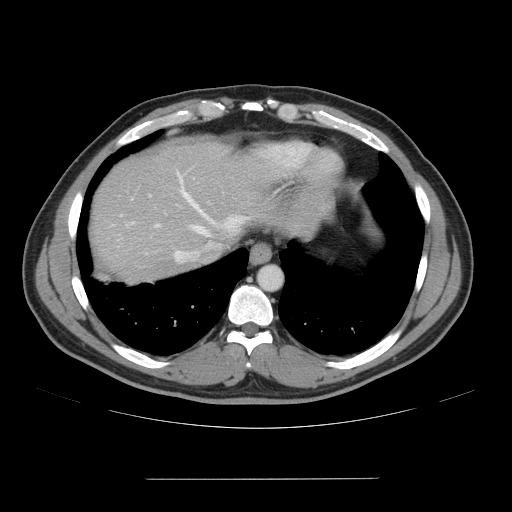 CT, Image size 512x512

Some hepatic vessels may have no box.
hepatic vessel: (left=175, top=252, right=177, bottom=254), (left=238, top=217, right=246, bottom=223), (left=176, top=171, right=209, bottom=218), (left=131, top=197, right=132, bottom=199), (left=192, top=226, right=208, bottom=235), (left=156, top=224, right=159, bottom=227), (left=126, top=222, right=133, bottom=225)